Slice 68 of 155; Image size 240x240
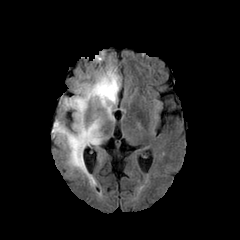
FLAIR MRI.
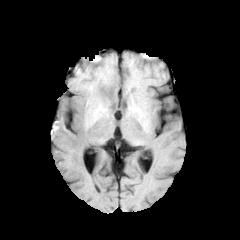
T1-weighted magnetic resonance.
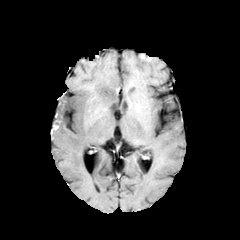
Post-contrast T1-weighted MR.
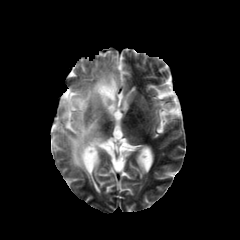
T2-weighted magnetic resonance of the same slice.
edema: x1=51 y1=62 x2=120 y2=185